Slice 240 of 466, Abdomen, CT slice 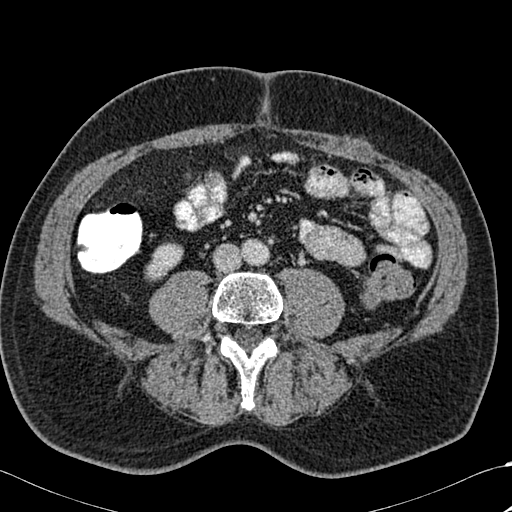 Kidney: bounding box 148 245 181 276.
Bone: bounding box 220 335 277 409, 211 272 283 324.